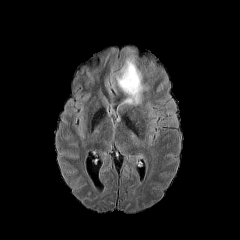
FLAIR MRI.
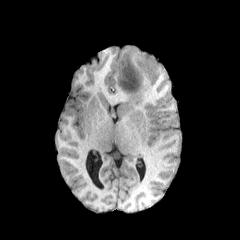
T1-weighted MR of the same slice.
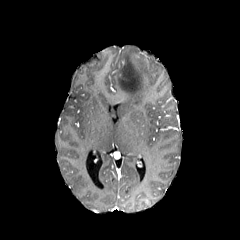
Same slice, post-contrast T1-weighted MR image.
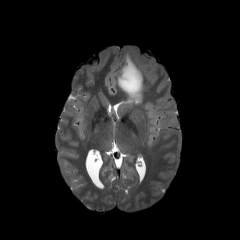
T2-weighted magnetic resonance of the same slice.
240x240 px
The edema appears at <bbox>116, 58, 148, 105</bbox>.